CT image | Image size 512x512 | Slice 16 of 73
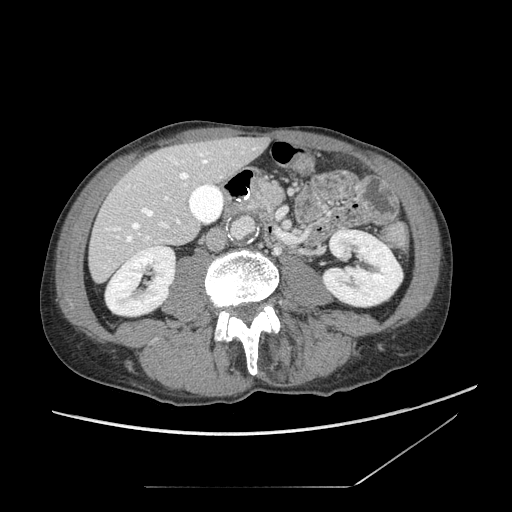
<segmentation>
  <pancreas>box(251, 181, 282, 209)</pancreas>
</segmentation>